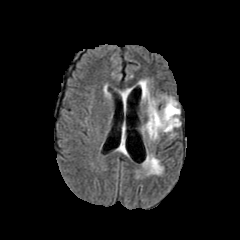
FLAIR magnetic resonance.
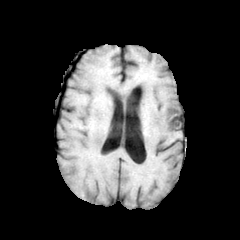
T1-weighted MRI.
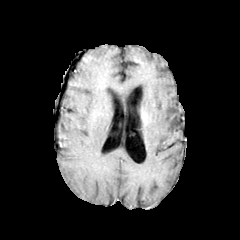
Post-contrast T1-weighted MR image.
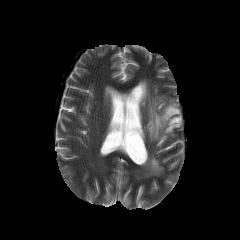
T2-weighted magnetic resonance of the same slice.
Edema: bounding box (138,80,181,141), (120,93,127,110), (144,157,162,174).